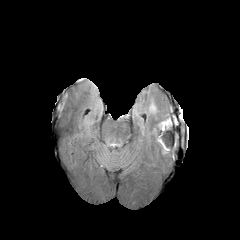
FLAIR MRI.
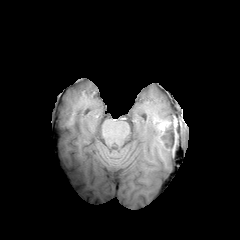
Same slice, T1-weighted MRI.
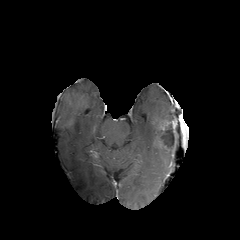
Post-contrast T1-weighted magnetic resonance of the same slice.
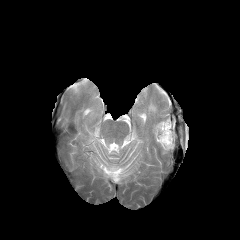
Same slice, T2-weighted MRI.
edema:
  - 103:140:120:157
  - 132:101:159:128
  - 152:110:171:153